240x240 px, Head, Slice index 100
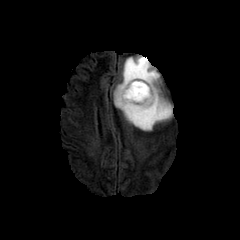
FLAIR MR.
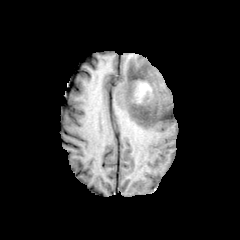
T1-weighted MRI.
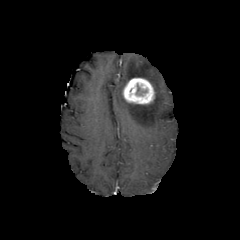
Post-contrast T1-weighted magnetic resonance.
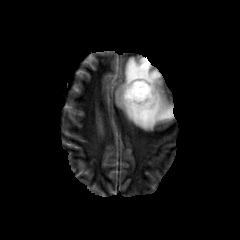
T2-weighted MR image of the same slice.
Edema at [114, 55, 172, 130].
Enhancing tumor at [122, 77, 155, 104].
Non-enhancing tumor core at [136, 86, 146, 95], [122, 75, 157, 111].